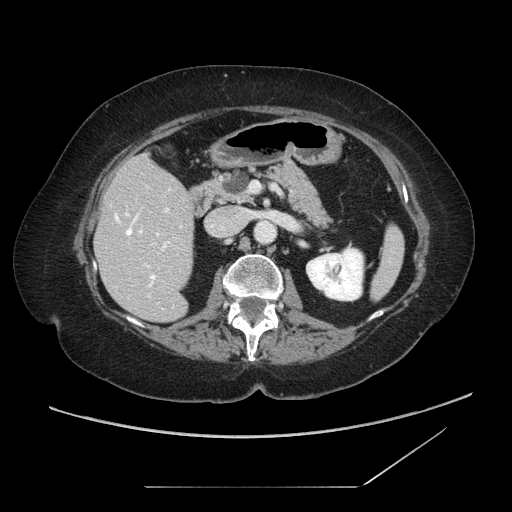
512x512 px. CT slice. pancreas:
  - 212,156,333,229
pancreatic_tumor:
  - 222,171,249,194